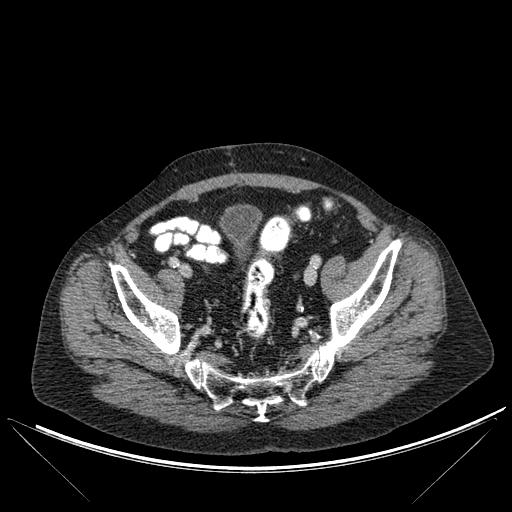 CT slice.
Annotated regions:
- bone: 109:239:401:421